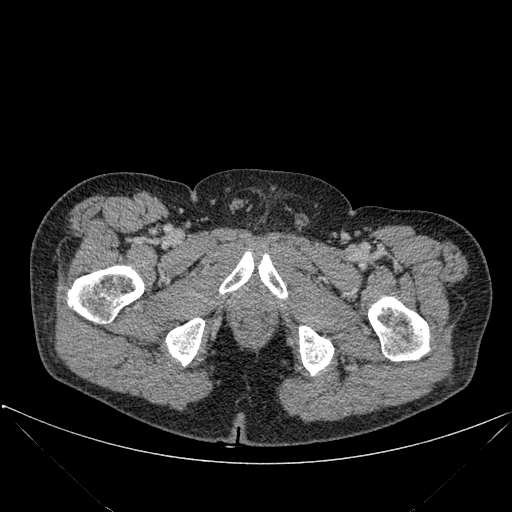

CT image, 512x512 px
bone: (368, 296, 429, 360), (166, 318, 204, 365), (219, 252, 287, 298), (67, 266, 144, 323), (299, 326, 333, 375)